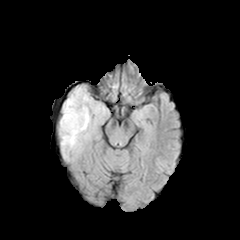
FLAIR MR.
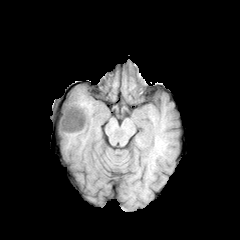
T1-weighted MR.
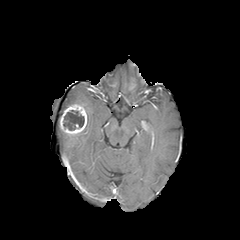
Post-contrast T1-weighted MR image.
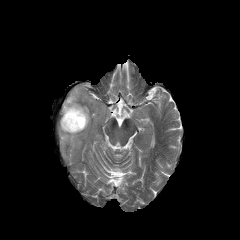
T2-weighted magnetic resonance of the same slice.
Brain, 240x240 px
edema: box=[59, 86, 107, 160] | enhancing tumor: box=[60, 104, 86, 134] | non-enhancing tumor core: box=[63, 110, 84, 130]